FLAIR magnetic resonance.
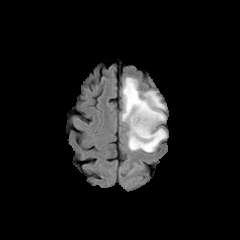
T1-weighted MRI.
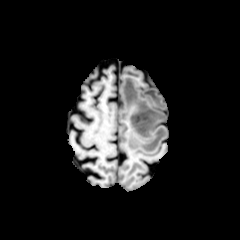
Post-contrast T1-weighted MR.
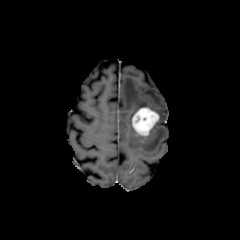
T2-weighted magnetic resonance.
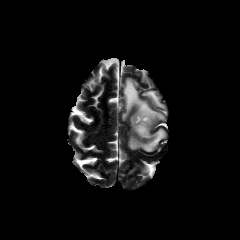
Head.
Edema — region(121, 77, 166, 152).
Enhancing tumor — region(131, 107, 159, 137).